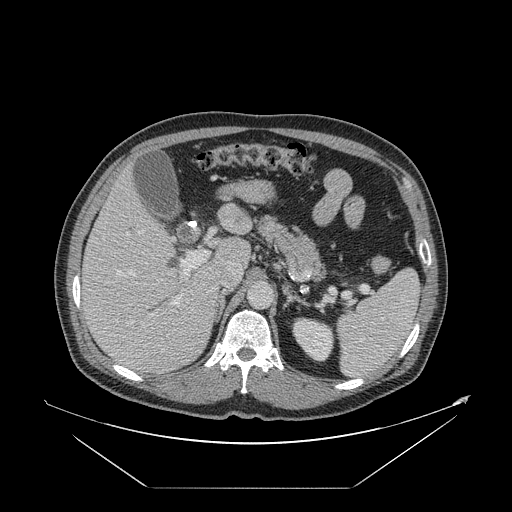 CT scan slice | Liver

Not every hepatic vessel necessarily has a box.
Hepatic vessel = bbox=[127, 321, 131, 325]; bbox=[171, 293, 182, 305]; bbox=[216, 254, 242, 280]; bbox=[181, 251, 207, 275]; bbox=[127, 233, 128, 235]; bbox=[138, 231, 143, 233]; bbox=[127, 271, 135, 276]; bbox=[117, 271, 122, 275]; bbox=[209, 281, 231, 292]; bbox=[150, 314, 153, 315].